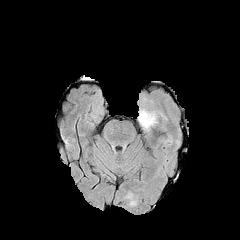
FLAIR MR.
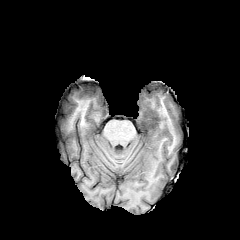
T1-weighted magnetic resonance of the same slice.
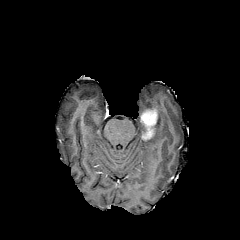
Post-contrast T1-weighted magnetic resonance of the same slice.
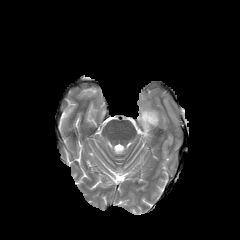
Same slice, T2-weighted magnetic resonance.
{"edema": ["bbox(137, 108, 149, 121)"], "enhancing_tumor": ["bbox(140, 110, 156, 138)"]}